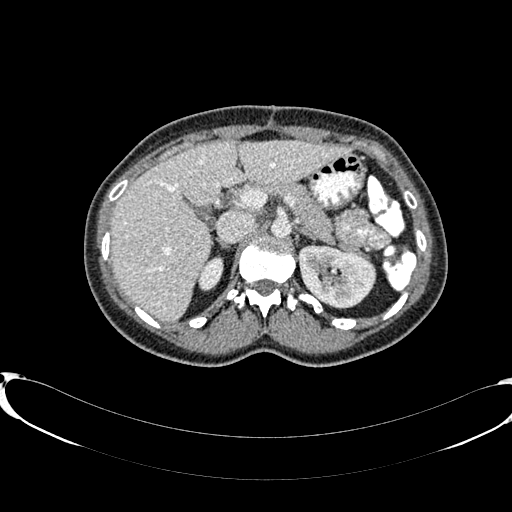

CT scan slice; Abdomen
liver:
  - region(110, 141, 349, 321)
kidney:
  - region(201, 260, 221, 287)
  - region(300, 247, 373, 306)